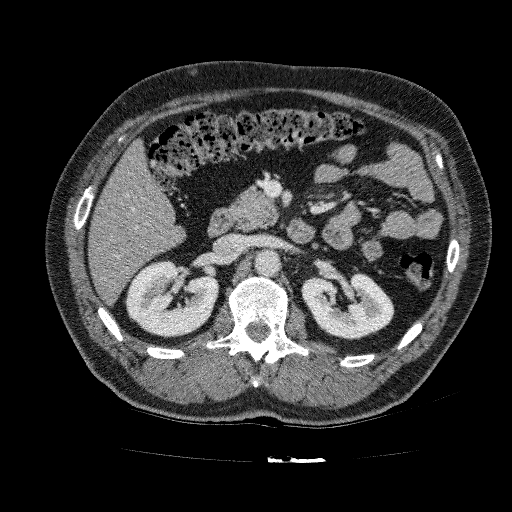

Abdomen, 512x512 px, CT slice
<segmentation>
  <liver>{"x1": 88, "y1": 140, "x2": 186, "y2": 305}</liver>
  <kidney>{"x1": 127, "y1": 262, "x2": 217, "y2": 335}, {"x1": 302, "y1": 274, "x2": 393, "y2": 337}</kidney>
</segmentation>